Head; Image width 240 mm; Slice 72 of 155
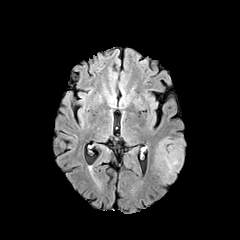
FLAIR magnetic resonance.
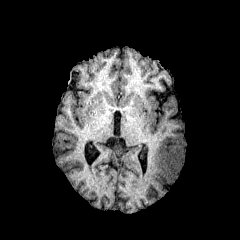
T1-weighted MRI.
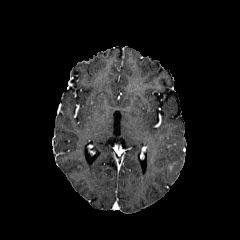
Post-contrast T1-weighted MR.
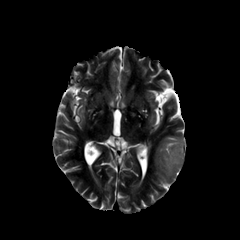
T2-weighted MR.
The edema appears at left=153, top=136, right=184, bottom=185. The enhancing tumor appears at left=167, top=162, right=175, bottom=172. The non-enhancing tumor core is at left=161, top=141, right=184, bottom=175.